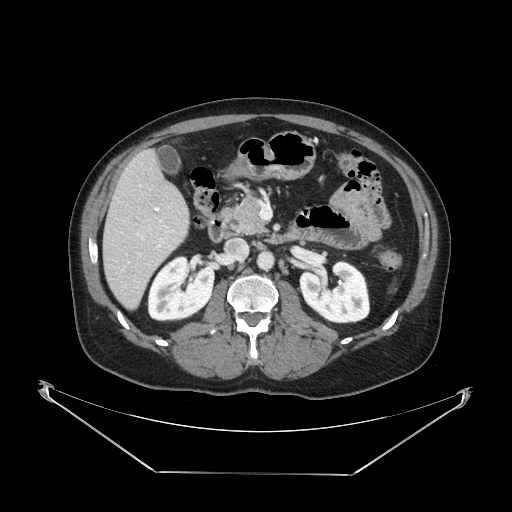

CT image
{
  "pancreas": [
    "(223,190,266,234)"
  ]
}